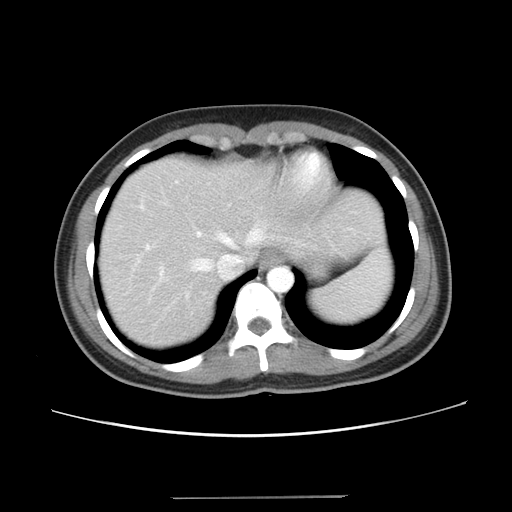

CT image.

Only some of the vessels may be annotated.
hepatic vessel: region(197, 232, 201, 236); region(160, 268, 163, 279); region(194, 259, 209, 270); region(220, 234, 233, 246); region(140, 205, 144, 209); region(146, 245, 149, 249); region(176, 181, 178, 182); region(186, 294, 187, 297); region(248, 226, 263, 242)